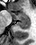

Hippocampus; MRI

posterior hippocampus: {"x1": 17, "y1": 20, "x2": 29, "y2": 28} | anterior hippocampus: {"x1": 11, "y1": 13, "x2": 28, "y2": 19}